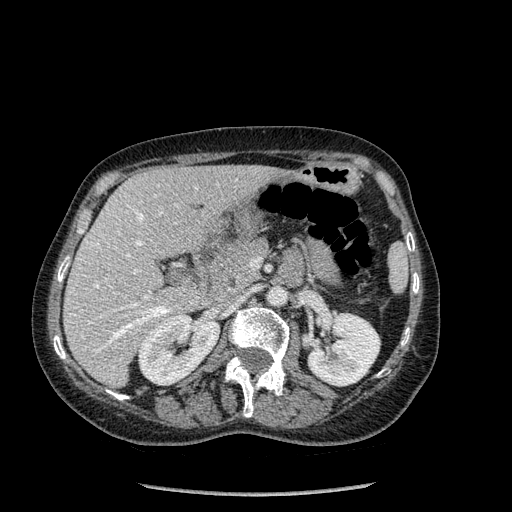 512x512. Computed tomography. <segmentation>
  <liver>x1=64, y1=165, x2=282, y2=388</liver>
  <bone>x1=405, y1=232, x2=414, y2=251; x1=57, y1=257, x2=69, y2=282; x1=53, y1=335, x2=65, y2=359; x1=225, y1=306, x2=289, y2=417; x1=106, y1=389, x2=129, y2=400; x1=401, y1=328, x2=409, y2=346; x1=412, y1=272, x2=419, y2=293</bone>
  <kidney>x1=139, y1=315, x2=219, y2=384; x1=303, y1=309, x2=379, y2=385</kidney>
</segmentation>